Magnetic resonance 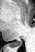
The posterior hippocampus lies within left=10, top=40, right=21, bottom=45.